Liver; Computed tomography; Image width 429 mm

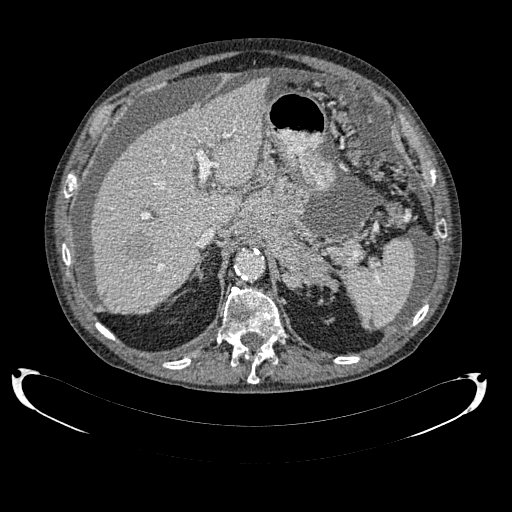

Focal liver lesion: bounding box bbox(124, 234, 151, 261).
Liver: bounding box bbox(91, 77, 269, 313).